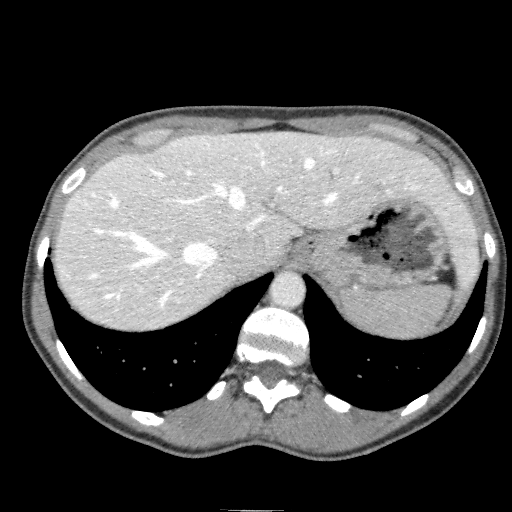 Computed tomography
liver: region(54, 130, 478, 330)